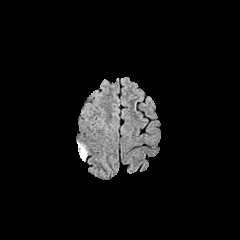
FLAIR magnetic resonance.
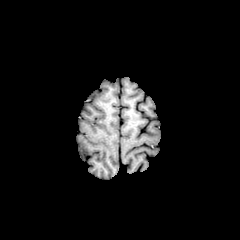
T1-weighted MR.
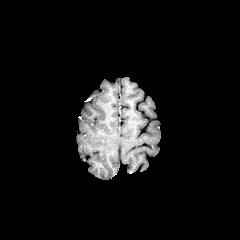
Post-contrast T1-weighted magnetic resonance.
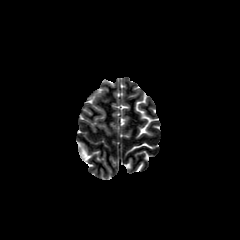
Same slice, T2-weighted magnetic resonance.
The edema appears at 77, 142, 87, 161.